Abdomen, CT slice
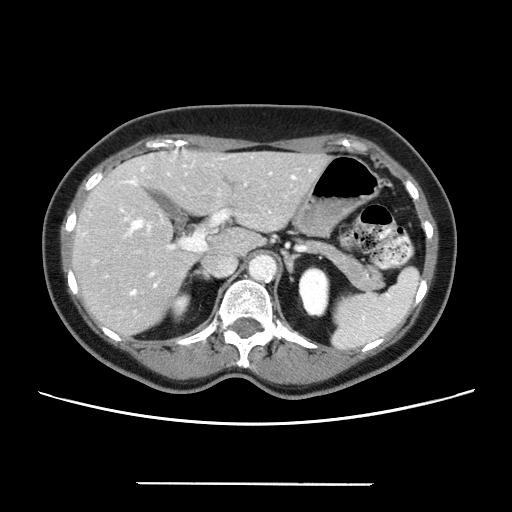
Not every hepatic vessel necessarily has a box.
Hepatic vessel — bbox(182, 233, 202, 248); bbox(132, 220, 141, 228); bbox(213, 211, 226, 221); bbox(131, 181, 134, 182); bbox(169, 246, 173, 248); bbox(132, 291, 134, 293).